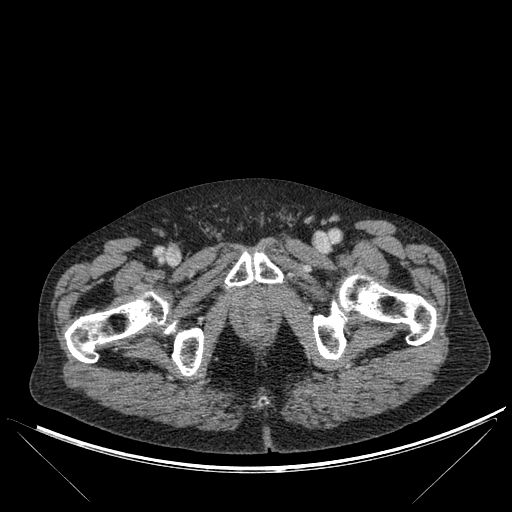

512x512, CT slice

5 bone regions are located at (313,274,436,359), (172,328,203,376), (165,322,175,333), (64,292,168,362), (225,251,283,286).